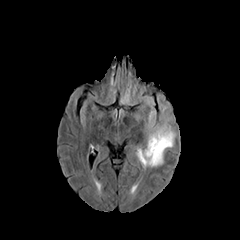
FLAIR magnetic resonance.
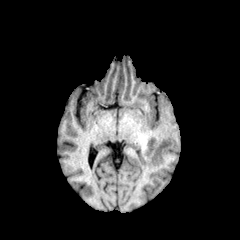
T1-weighted MRI.
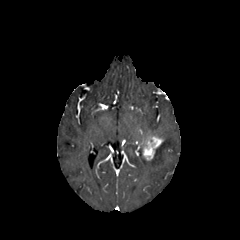
Post-contrast T1-weighted magnetic resonance of the same slice.
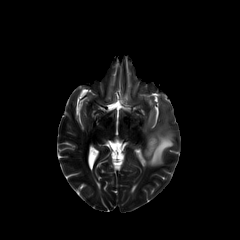
Same slice, T2-weighted magnetic resonance.
Image size 240x240 | Head
Edema — (138, 129, 174, 167).
Enhancing tumor — (142, 132, 163, 159).